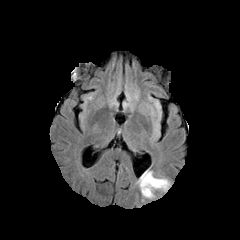
FLAIR MR image.
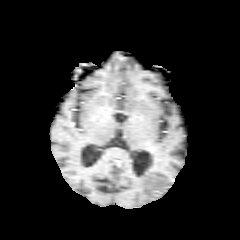
T1-weighted magnetic resonance.
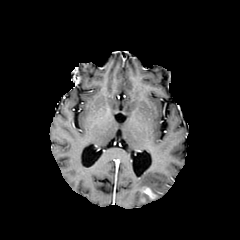
Same slice, post-contrast T1-weighted magnetic resonance.
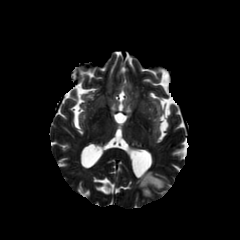
Same slice, T2-weighted MRI.
Brain
Segmented structures:
• edema: box=[136, 168, 170, 198]
• enhancing tumor: box=[143, 187, 153, 197]